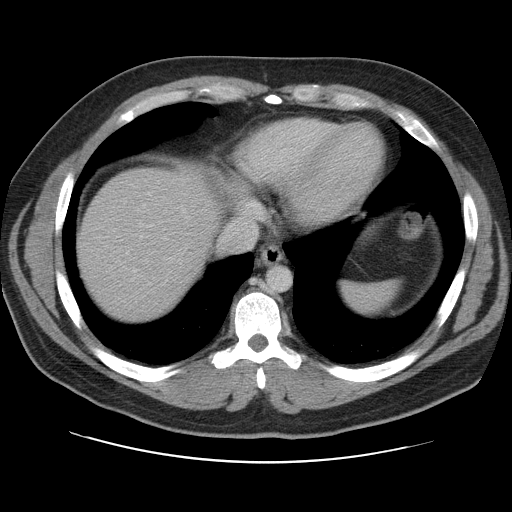
CT image

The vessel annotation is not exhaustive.
hepatic_vessel:
  - rect(126, 251, 128, 253)
  - rect(133, 269, 137, 272)
  - rect(149, 283, 150, 284)